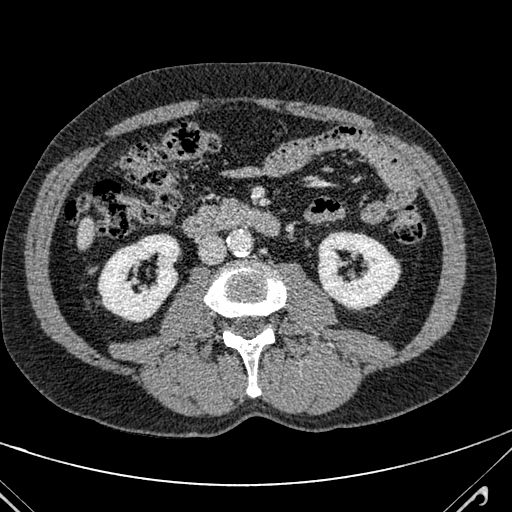 CT
Liver: {"x1": 76, "y1": 217, "x2": 93, "y2": 249}.